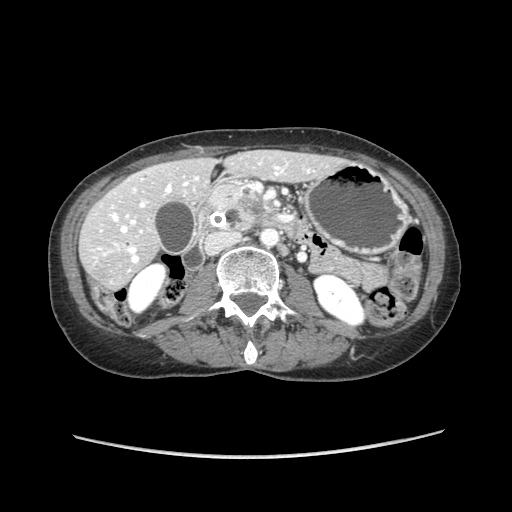

CT image
<segmentation>
  <pancreatic_tumor>l=240, t=197, r=263, b=223</pancreatic_tumor>
  <pancreas>l=207, t=185, r=275, b=230</pancreas>
</segmentation>